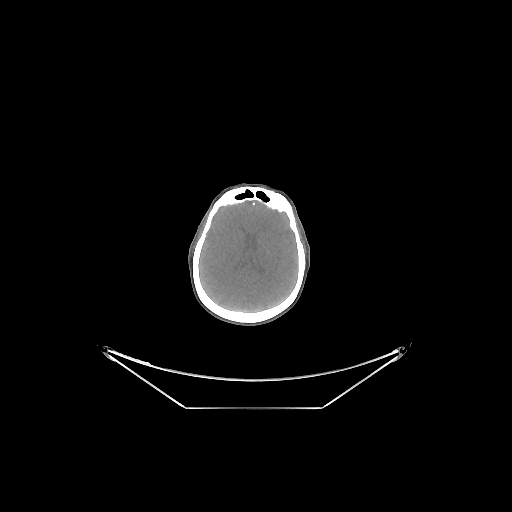 Computed tomography, Head
The brain lies within left=198, top=200, right=298, bottom=312. The bone is located at left=193, top=187, right=305, bottom=322.